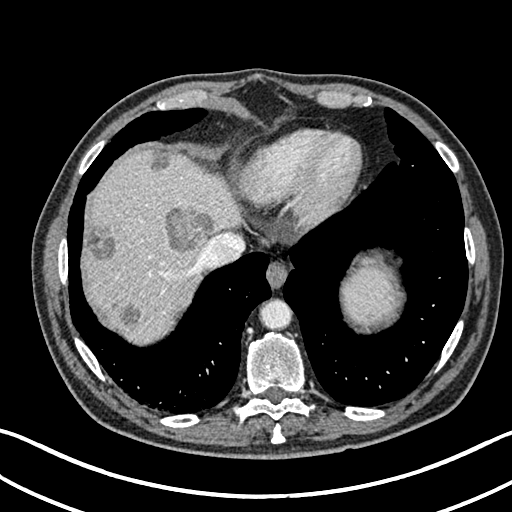 CT slice
focal liver lesion: left=119, top=302, right=142, bottom=324; left=166, top=209, right=211, bottom=252; left=87, top=226, right=113, bottom=260; left=151, top=151, right=170, bottom=170 | liver: left=83, top=150, right=240, bottom=342